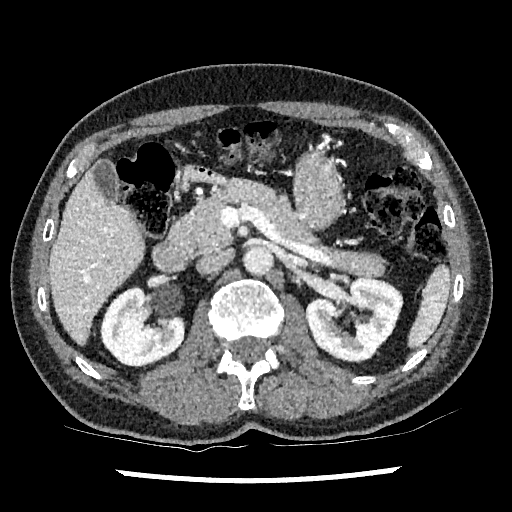

CT slice; Liver
The liver is at 49:160:144:345. 2 kidney regions are bounded by 102:289:183:365, 307:279:401:360.